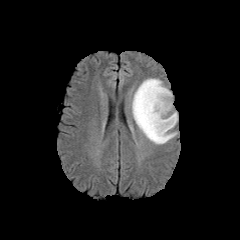
FLAIR MR image.
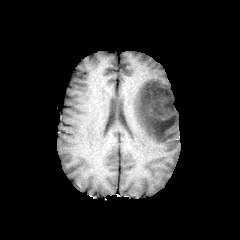
T1-weighted MRI.
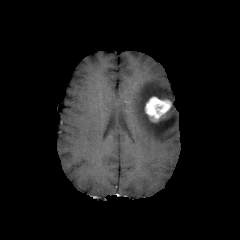
Post-contrast T1-weighted MR.
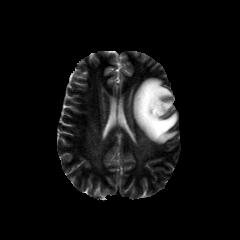
T2-weighted MR.
240x240 px, Brain
Segmented structures:
- enhancing tumor: x1=145, y1=96, x2=173, y2=122
- edema: x1=131, y1=78, x2=177, y2=144